FLAIR MRI.
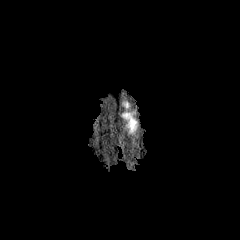
T1-weighted magnetic resonance.
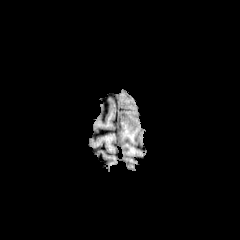
Post-contrast T1-weighted MRI.
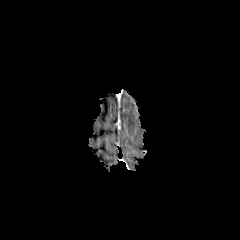
T2-weighted MRI.
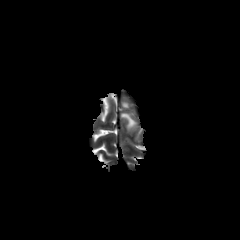
The edema is at box=[122, 111, 139, 136].